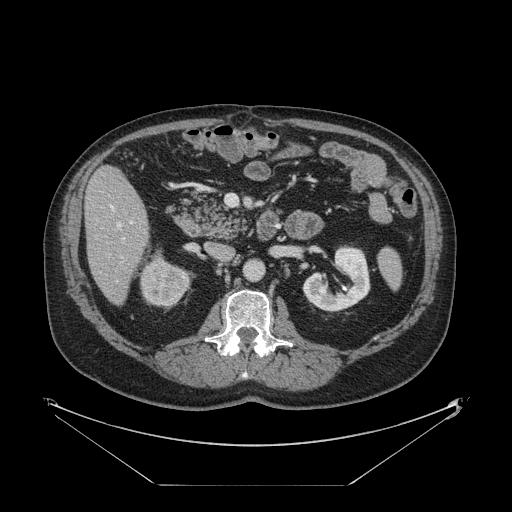
CT
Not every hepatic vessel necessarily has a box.
Hepatic vessel at (left=129, top=220, right=131, bottom=222).